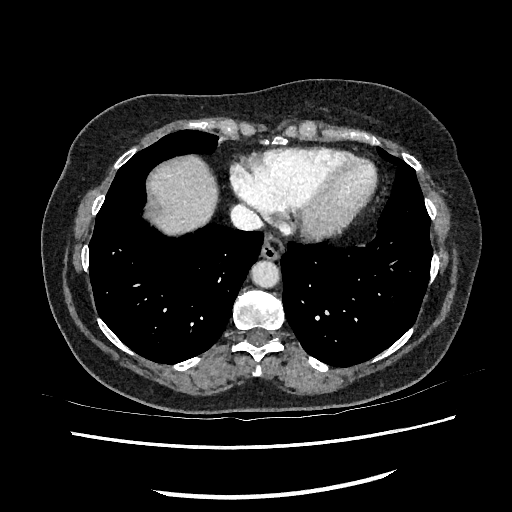

CT scan slice. Abdomen. 512x512 px. The liver lies within box=[149, 156, 216, 234].